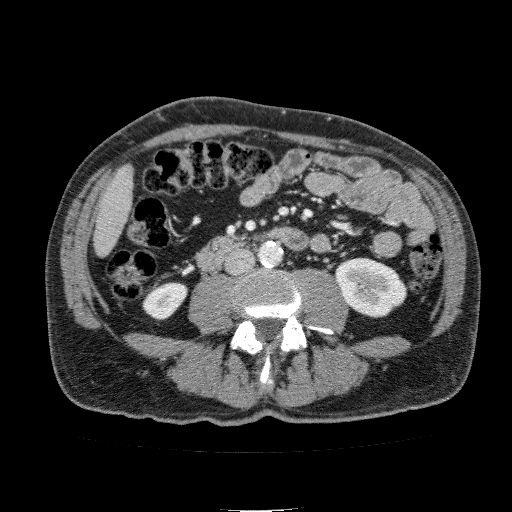
CT image | 512x512 px
Segmented structures:
- kidney: box=[144, 283, 186, 318]; box=[336, 259, 405, 316]
- liver: box=[94, 165, 134, 256]